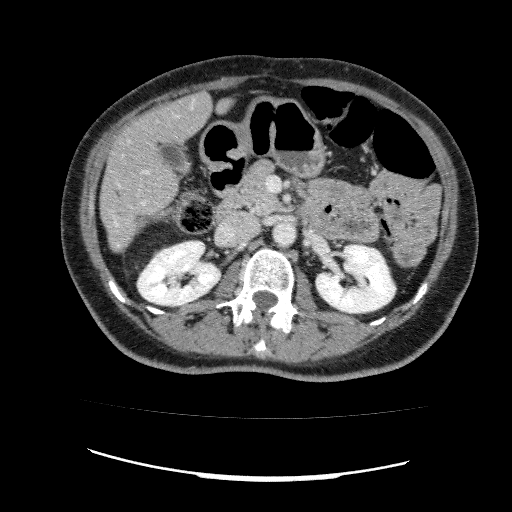

CT slice | Image size 512x512
Annotated regions:
• focal liver lesion: 135 213 152 229
• kidney: 316 245 395 312, 138 241 219 305
• liver: 99 91 236 250